Brain.
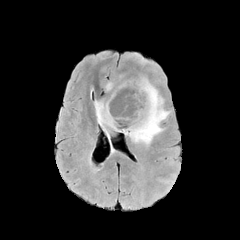
FLAIR magnetic resonance.
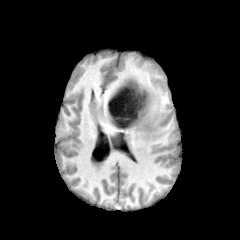
Same slice, T1-weighted MRI.
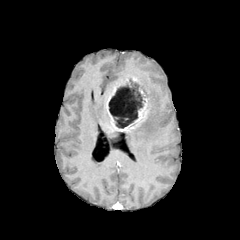
Post-contrast T1-weighted magnetic resonance.
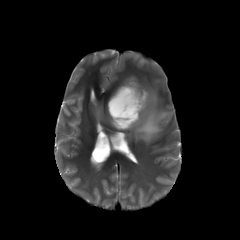
Same slice, T2-weighted MR.
The enhancing tumor is located at (left=111, top=103, right=147, bottom=130). 2 edema regions are bounded by (left=93, top=101, right=115, bottom=153), (left=122, top=80, right=169, bottom=144). The non-enhancing tumor core appears at (left=108, top=81, right=147, bottom=128).